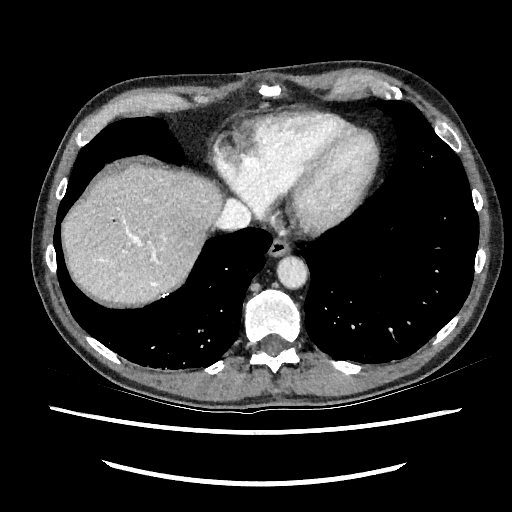

Abdomen, Image size 512x512, CT slice
liver:
  - x1=63, y1=163, x2=223, y2=303